Computed tomography, 512x512 px

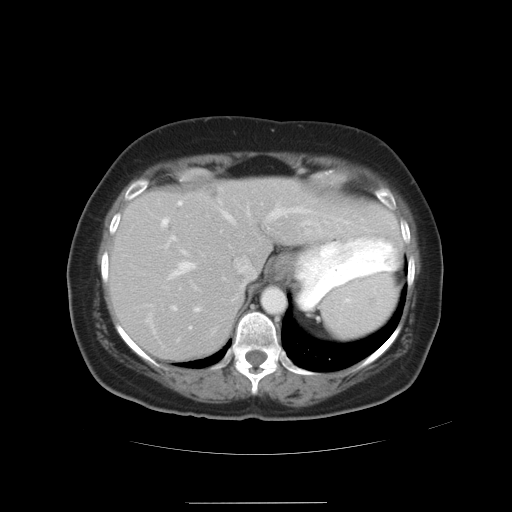 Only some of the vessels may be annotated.
13 hepatic vessel regions appear at (x1=177, y1=201, x2=182, y2=205), (x1=160, y1=216, x2=169, y2=228), (x1=146, y1=305, x2=151, y2=305), (x1=218, y1=200, x2=221, y2=204), (x1=237, y1=260, x2=252, y2=271), (x1=164, y1=235, x2=176, y2=247), (x1=189, y1=326, x2=190, y2=329), (x1=290, y1=208, x2=304, y2=210), (x1=219, y1=207, x2=234, y2=224), (x1=193, y1=307, x2=200, y2=311), (x1=171, y1=306, x2=176, y2=310), (x1=167, y1=249, x2=196, y2=280), (x1=270, y1=209, x2=289, y2=216). The liver tumor is at (x1=297, y1=221, x2=321, y2=243).